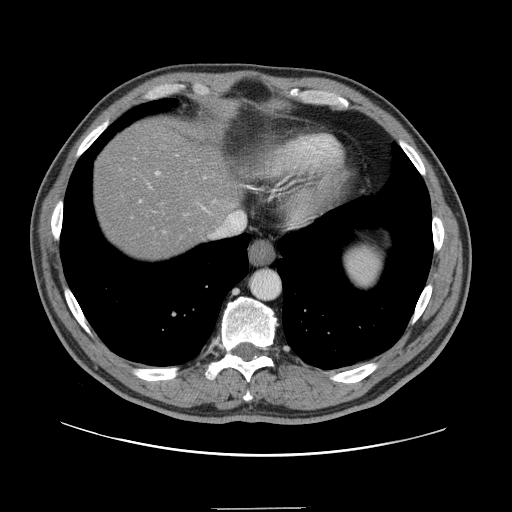 CT slice.

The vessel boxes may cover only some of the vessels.
2 hepatic vessel regions are located at (left=228, top=215, right=232, bottom=218), (left=156, top=172, right=160, bottom=175).